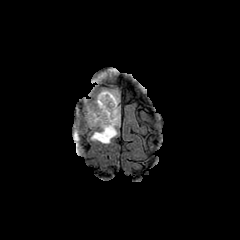
FLAIR magnetic resonance.
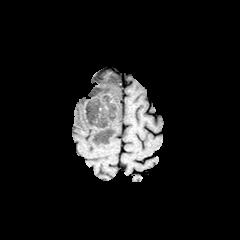
T1-weighted MRI.
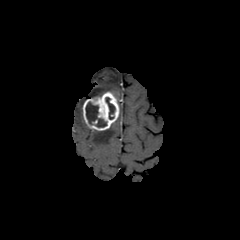
Post-contrast T1-weighted MR image.
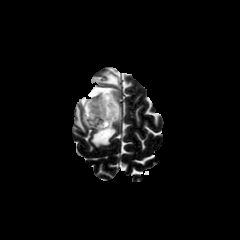
T2-weighted MR.
Head. 240x240 px.
edema: 90,87,117,96; 103,72,115,83; 91,115,120,145; 76,109,83,129 | enhancing tumor: 83,91,120,130 | non-enhancing tumor core: 106,97,114,119; 96,118,106,127; 86,102,98,124